Hippocampus. Slice 10 of 40. MRI.

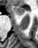
<segmentation>
  <anterior_hippocampus>12,6,25,14</anterior_hippocampus>
</segmentation>